FLAIR MR image.
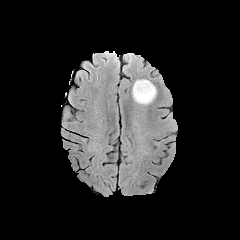
T1-weighted magnetic resonance.
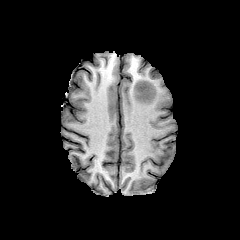
Post-contrast T1-weighted MR.
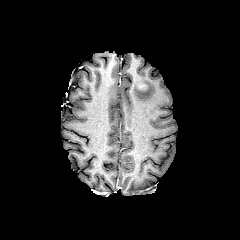
T2-weighted MR image.
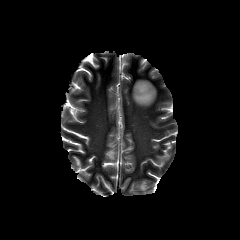
Brain.
{"non-enhancing_tumor_core": ["[x1=137, y1=83, x2=147, y2=92]"], "edema": ["[x1=132, y1=79, x2=156, y2=105]"]}